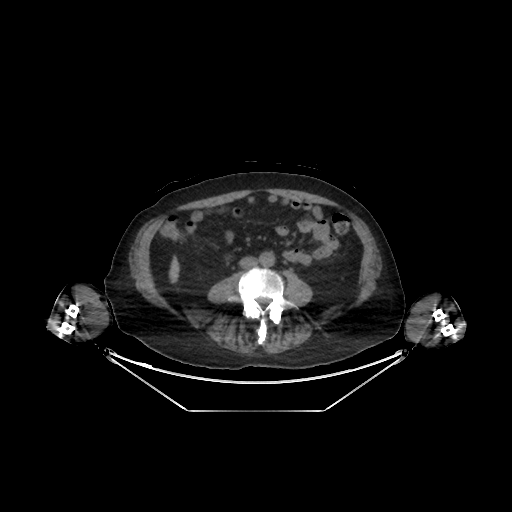
CT scan slice | 512x512 px

The liver is bounded by bbox=[170, 257, 178, 282].